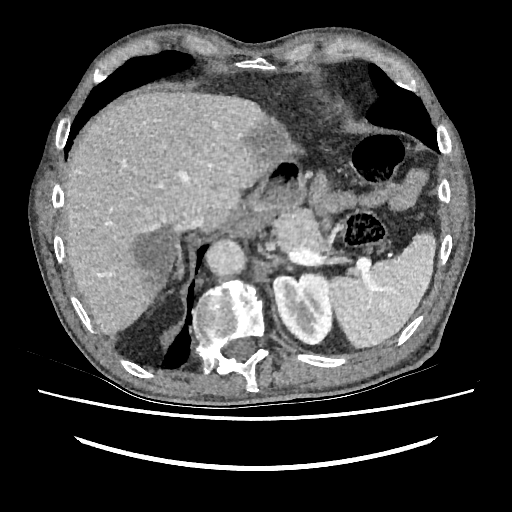 CT scan slice
Liver: bounding box bbox(65, 91, 301, 334).
Kidney: bounding box bbox(274, 274, 331, 344).
Focal liver lesion: bounding box bbox(245, 119, 287, 160); bbox(126, 225, 175, 291).